Computed tomography.

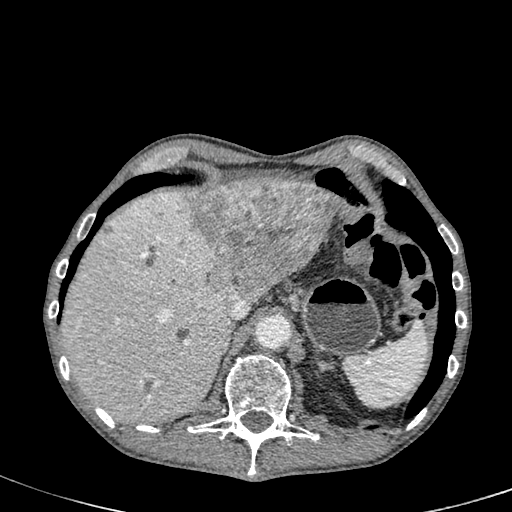 Liver lesion: (184, 180, 338, 300).
Liver: (62, 191, 240, 422).